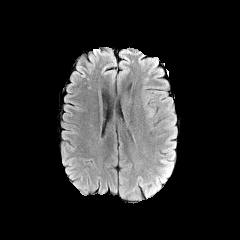
FLAIR MRI.
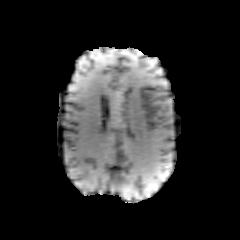
T1-weighted magnetic resonance of the same slice.
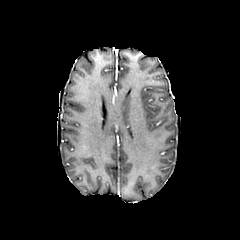
Post-contrast T1-weighted magnetic resonance.
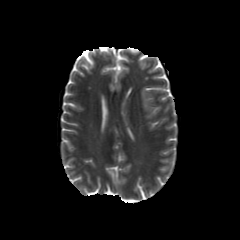
T2-weighted MRI of the same slice.
edema: [166, 117, 176, 141]